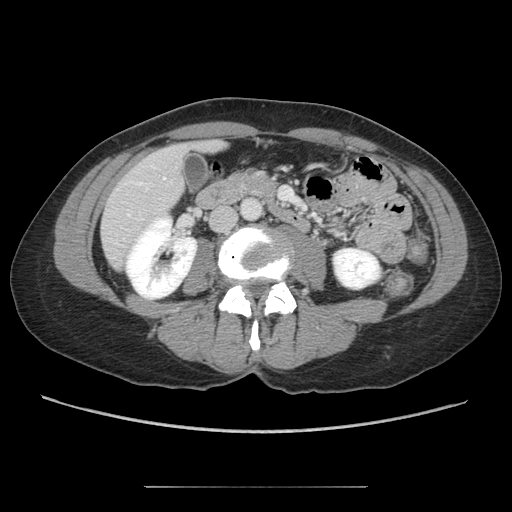

CT scan slice.
Pancreas at <box>230,169,277,199</box>.